Slice 631/687. 512x512. Computed tomography.

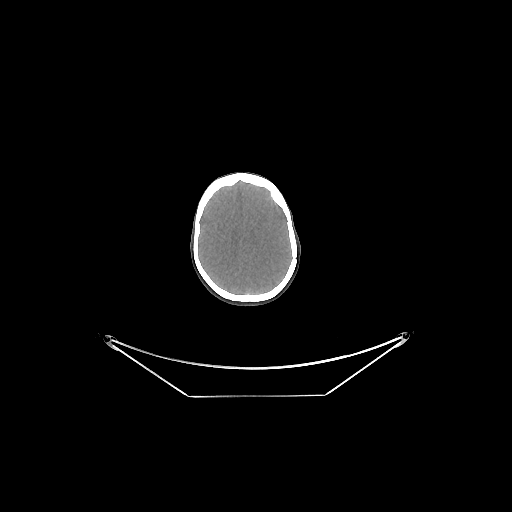 {"brain": ["(198, 181, 292, 294)"]}